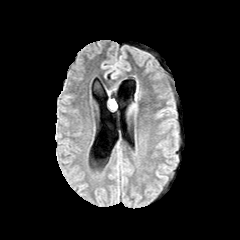
FLAIR MRI.
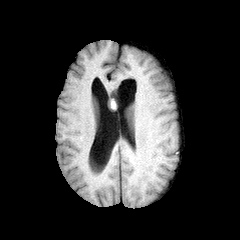
T1-weighted MRI of the same slice.
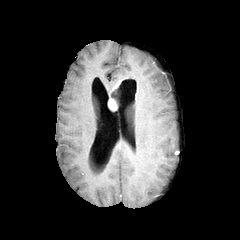
Post-contrast T1-weighted MR image of the same slice.
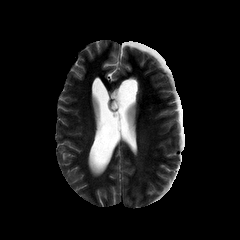
Same slice, T2-weighted MR.
240x240 px. Head.
The enhancing tumor appears at l=109, t=99, r=117, b=110.